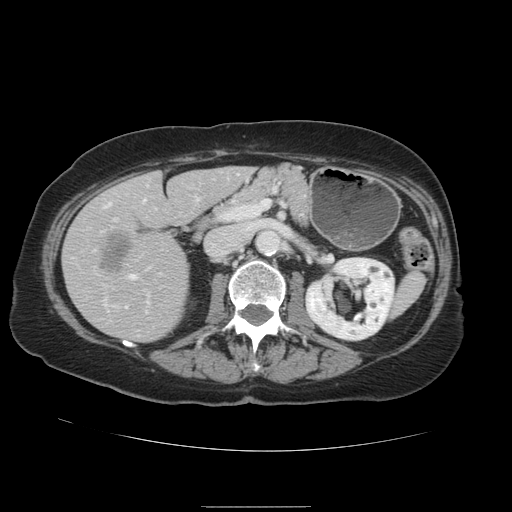 Abdomen; CT

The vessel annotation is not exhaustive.
5 hepatic vessel regions appear at [195,197,197,199], [128,275,134,279], [143,199,144,201], [113,219,115,220], [102,203,110,207]. The liver tumor lies within [101,233,130,270].